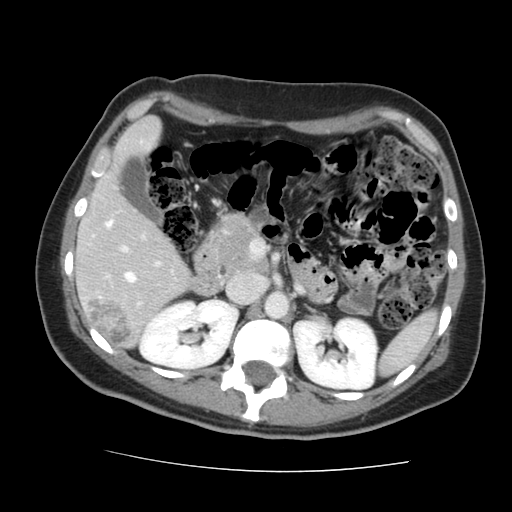
Liver | CT scan slice
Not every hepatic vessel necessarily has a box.
Hepatic vessel at [156,263,159,265], [105,221,111,226], [121,247,126,251], [125,273,134,281].
Liver tumor at [90,298,134,344].